Head
FLAIR magnetic resonance.
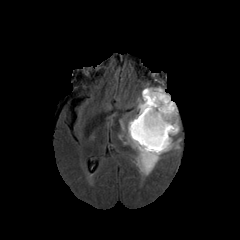
T1-weighted MRI.
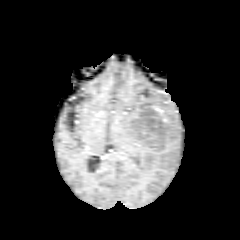
Post-contrast T1-weighted MR image.
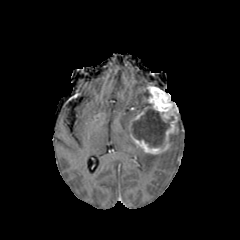
T2-weighted MR image.
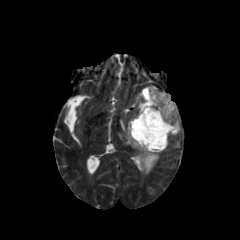
edema: x1=136 y1=90 x2=143 y2=113, x1=163 y1=135 x2=180 y2=152, x1=126 y1=120 x2=136 y2=148, x1=136 y1=148 x2=162 y2=175 | non-enhancing tumor core: x1=131 y1=102 x2=173 y2=147 | enhancing tumor: x1=129 y1=86 x2=178 y2=154